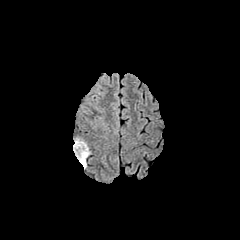
FLAIR MR.
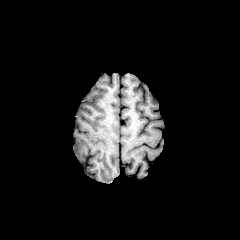
T1-weighted MR of the same slice.
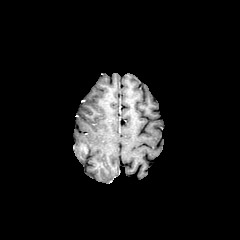
Post-contrast T1-weighted magnetic resonance of the same slice.
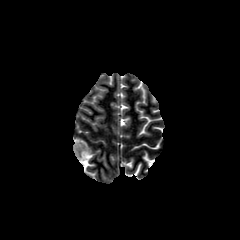
T2-weighted MRI of the same slice.
The edema is located at <bbox>74, 138, 91, 168</bbox>.